Image size 512x512. CT scan slice. Abdomen.

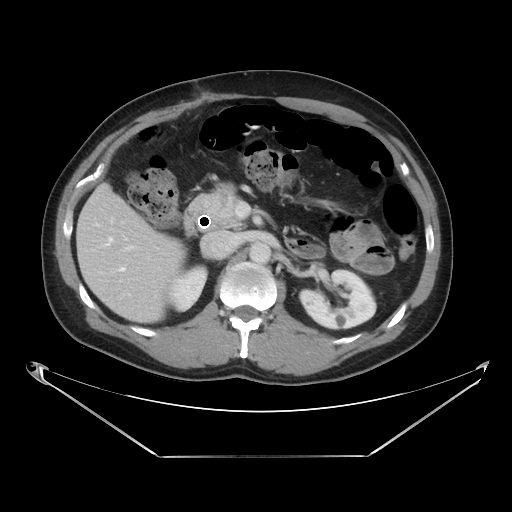
pancreas:
  - [x1=204, y1=193, x2=238, y2=202]
  - [x1=191, y1=210, x2=240, y2=230]
pancreatic_tumor:
  - [x1=191, y1=195, x2=237, y2=217]